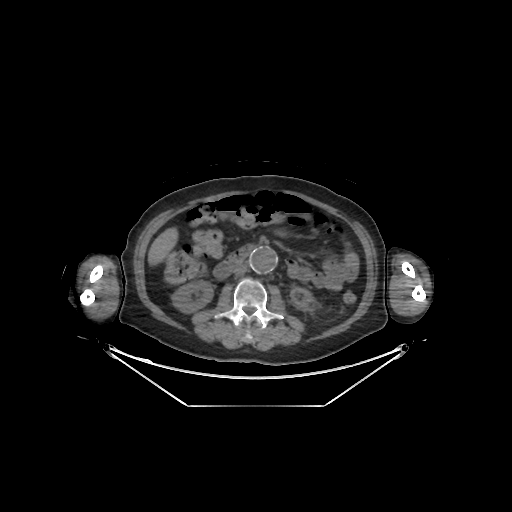
Computed tomography. The liver appears at (149, 229, 176, 262). 3 bone regions are bounded by (228, 279, 270, 340), (402, 261, 425, 302), (80, 265, 102, 305). 2 kidney regions appear at (289, 286, 317, 314), (171, 279, 213, 313).